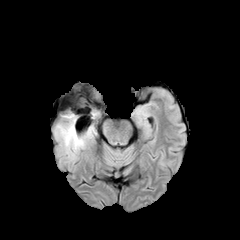
FLAIR MR.
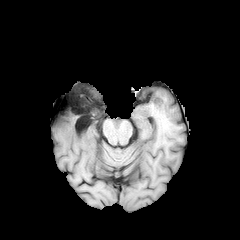
T1-weighted magnetic resonance.
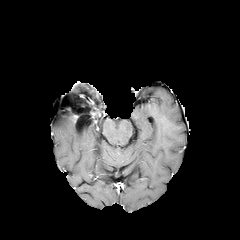
Same slice, post-contrast T1-weighted MR image.
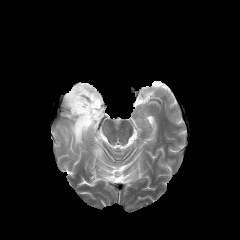
T2-weighted MR image.
The edema lies within [54, 113, 95, 158]. The non-enhancing tumor core is located at [68, 101, 101, 120].